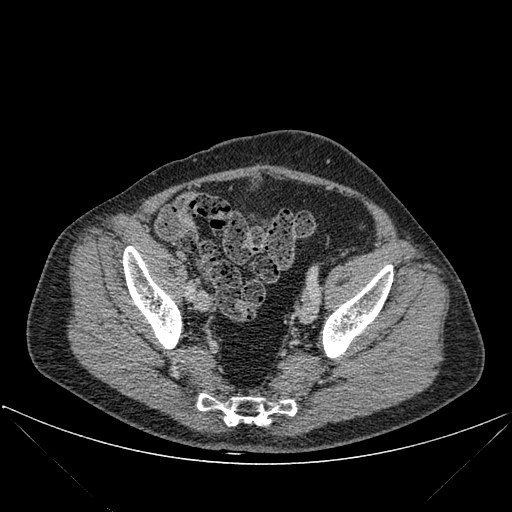
Computed tomography
<segmentation>
  <bone>left=123, top=246, right=181, bottom=348; left=323, top=265, right=393, bottom=357; left=197, top=393, right=296, bottom=426</bone>
</segmentation>